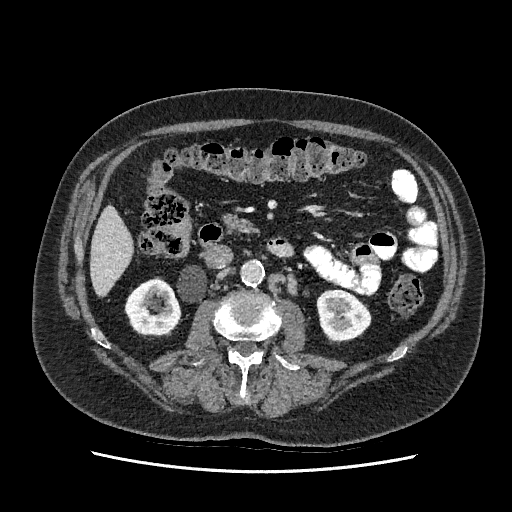 512x512 | CT image
2 kidney regions are bounded by [317, 290, 370, 340], [126, 280, 179, 334]. The liver lies within [91, 206, 132, 295].